512x512 px. CT.
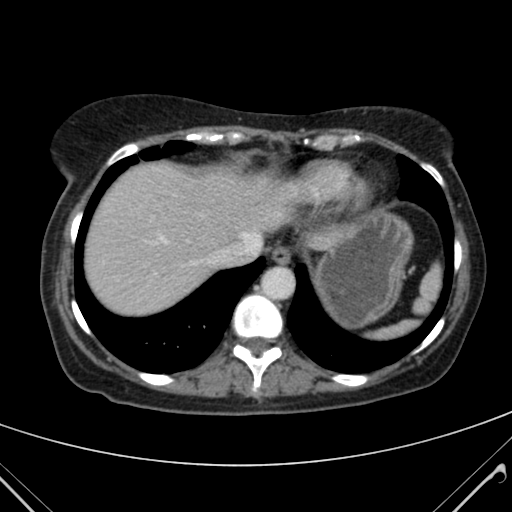 Annotated regions:
* liver: bbox(84, 162, 336, 314)